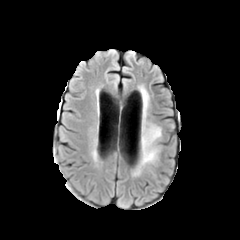
FLAIR MRI.
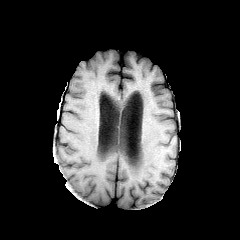
Same slice, T1-weighted magnetic resonance.
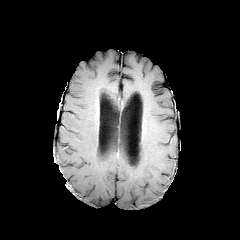
Post-contrast T1-weighted MRI.
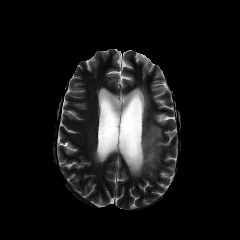
T2-weighted MR image of the same slice.
{
  "edema": [
    "132 89 161 176"
  ]
}